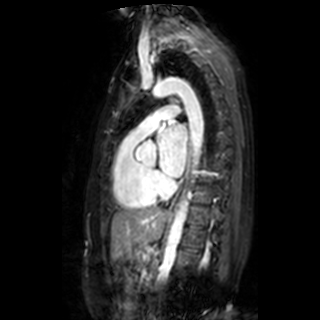 Magnetic resonance, Cardiac
Left atrium — x1=158 y1=125 x2=186 y2=176.